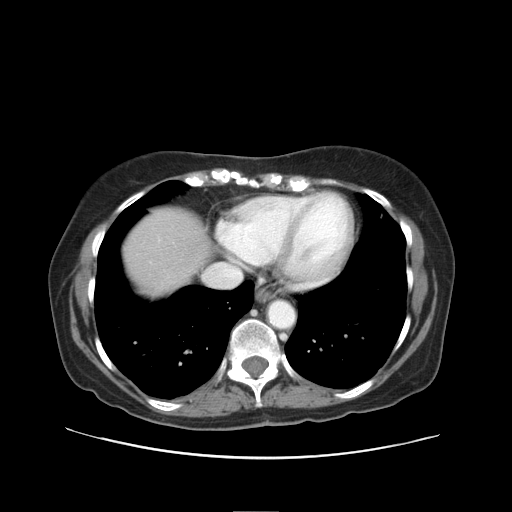
CT slice, Liver
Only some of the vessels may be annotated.
hepatic vessel: bbox(203, 255, 245, 287)